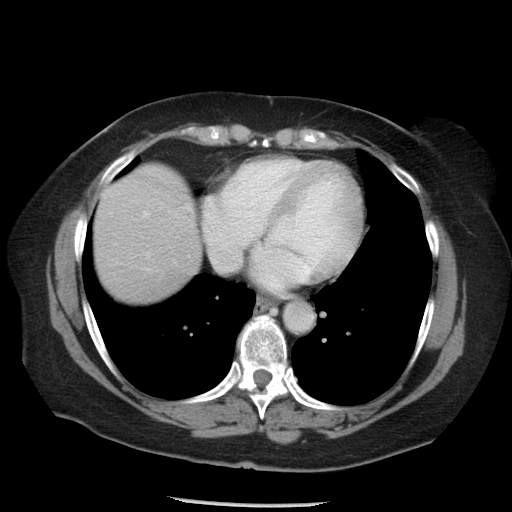

Computed tomography | Liver
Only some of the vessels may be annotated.
Hepatic vessel at 142, 211, 149, 216; 145, 252, 149, 256.